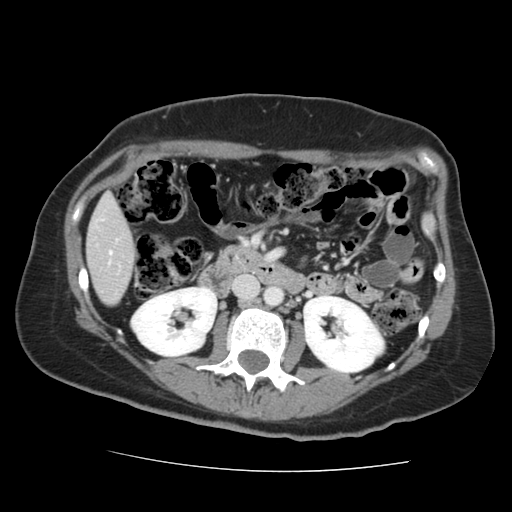

Computed tomography
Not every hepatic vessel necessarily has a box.
Hepatic vessel: bounding box rect(109, 252, 110, 254).